FLAIR MR image.
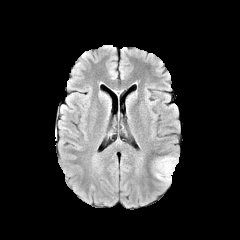
T1-weighted MRI.
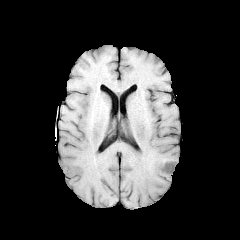
Post-contrast T1-weighted magnetic resonance.
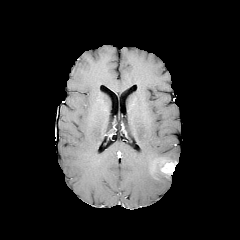
T2-weighted MRI.
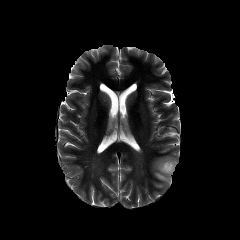
Brain
The edema appears at [153,155,178,185]. The enhancing tumor is bounded by [160,161,177,175].